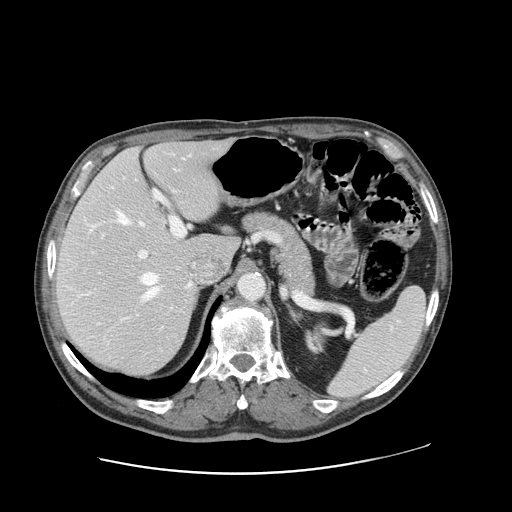
Image size 512x512. CT slice.

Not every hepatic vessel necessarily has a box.
Hepatic vessel = bbox=[117, 211, 129, 223]; bbox=[139, 250, 146, 257]; bbox=[154, 195, 156, 198]; bbox=[173, 231, 174, 233]; bbox=[140, 222, 143, 225]; bbox=[141, 273, 158, 298]; bbox=[90, 229, 91, 231].